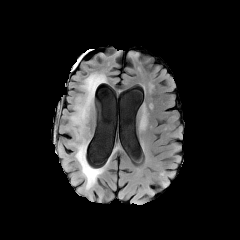
FLAIR MR image.
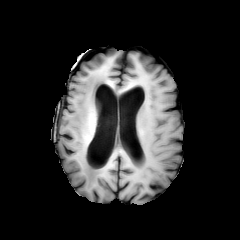
T1-weighted MRI.
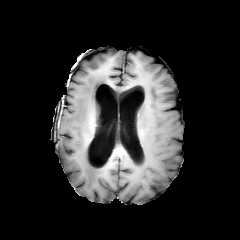
Post-contrast T1-weighted magnetic resonance of the same slice.
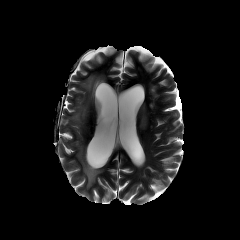
T2-weighted magnetic resonance of the same slice.
Edema = x1=73, y1=74, x2=106, y2=123; x1=75, y1=143, x2=104, y2=189.